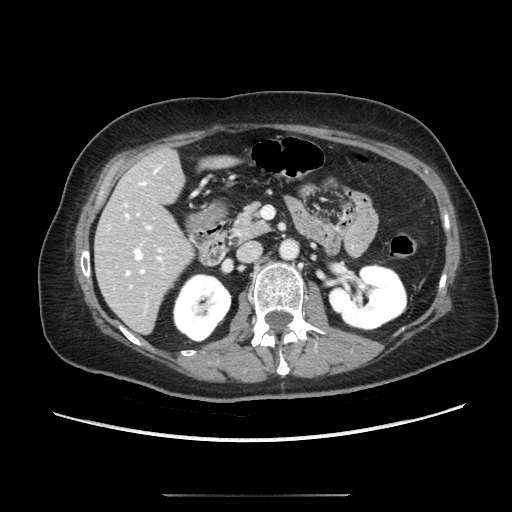 CT scan slice
pancreas:
  - (x1=232, y1=205, x2=268, y2=242)